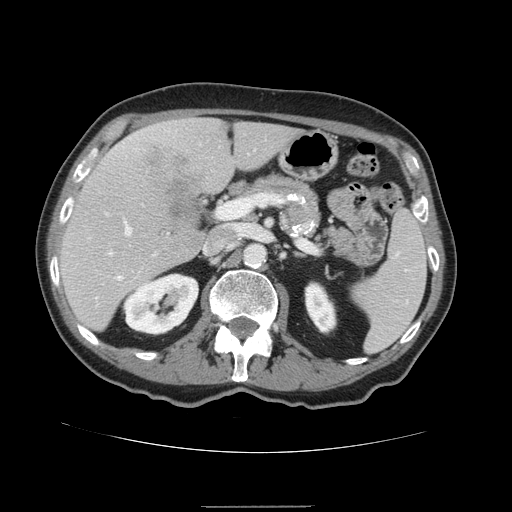

Abdomen, CT slice
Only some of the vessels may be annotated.
Segmented structures:
- liver tumor: 140 143 206 226
- hepatic vessel: 107 252 112 253, 117 276 121 278, 204 243 209 253, 213 239 224 249, 125 221 131 234, 217 199 254 237